Image size 240x240. Brain.
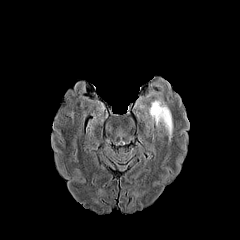
FLAIR MR image.
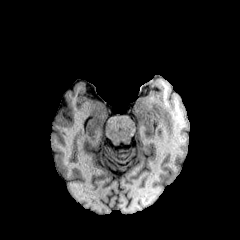
Same slice, T1-weighted MRI.
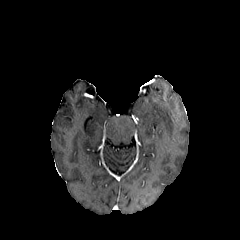
Post-contrast T1-weighted MR image of the same slice.
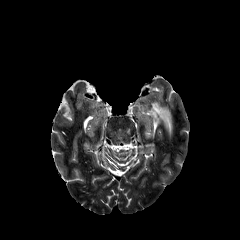
T2-weighted magnetic resonance.
edema:
  - left=149, top=99, right=174, bottom=142